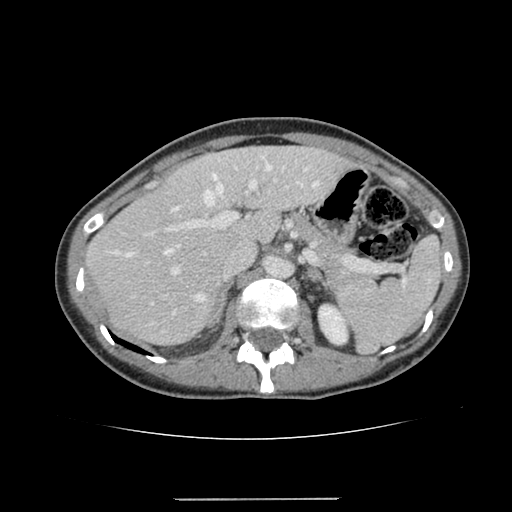

Abdomen; CT scan slice
liver:
  - [87, 145, 353, 345]
kidney:
  - [319, 305, 347, 344]